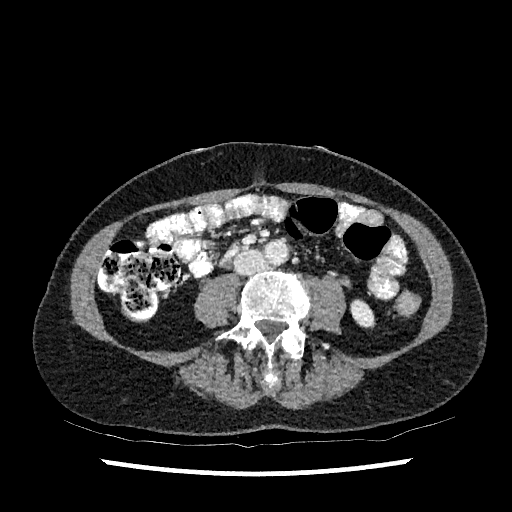
512x512. Abdomen. Computed tomography. Kidney: [x1=352, y1=301, x2=373, y2=326].